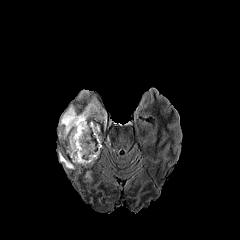
FLAIR MR image.
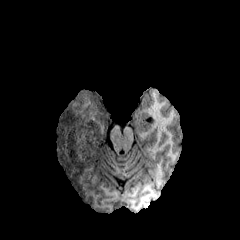
T1-weighted MRI of the same slice.
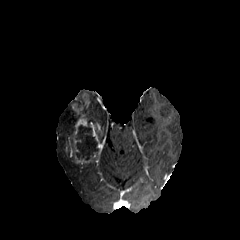
Post-contrast T1-weighted MR image.
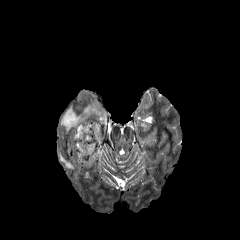
T2-weighted MR of the same slice.
240x240 px.
edema: region(86, 97, 107, 125); region(58, 100, 76, 141); region(58, 150, 75, 169); region(85, 171, 91, 182) | non-enhancing tumor core: region(76, 90, 89, 107); region(70, 114, 80, 134); region(76, 125, 97, 160) | enhancing tumor: region(66, 93, 102, 168)